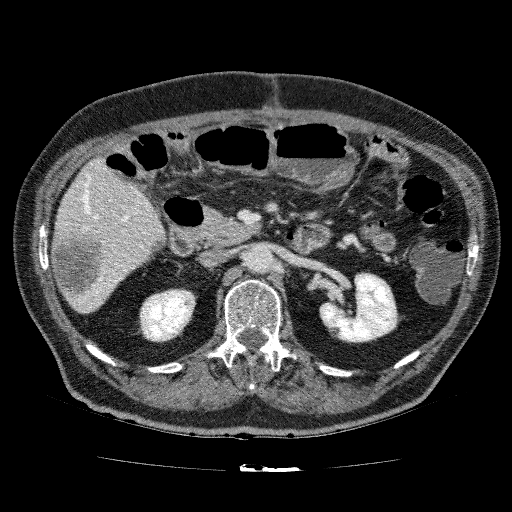
Liver. Computed tomography.

<segmentation>
  <kidney>(140,289,193,341), (333,289,343,302), (320,273,397,342)</kidney>
  <focal_liver_lesion>(143,233,165,261), (51,227,105,298)</focal_liver_lesion>
  <liver>(54,155,166,314)</liver>
</segmentation>